Brain
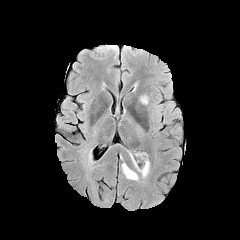
FLAIR MRI.
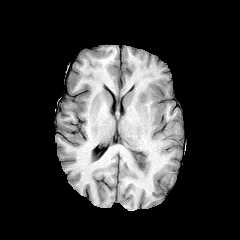
T1-weighted MR image.
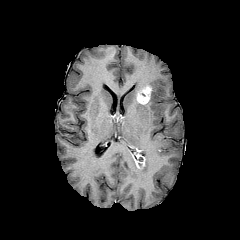
Post-contrast T1-weighted MRI.
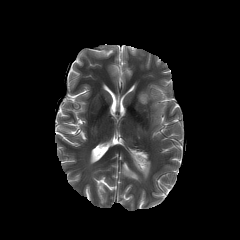
T2-weighted MR of the same slice.
Annotated regions:
• edema: bbox(151, 85, 167, 97); bbox(127, 150, 149, 178); bbox(121, 162, 138, 181)
• enhancing tumor: bbox(137, 86, 151, 104)